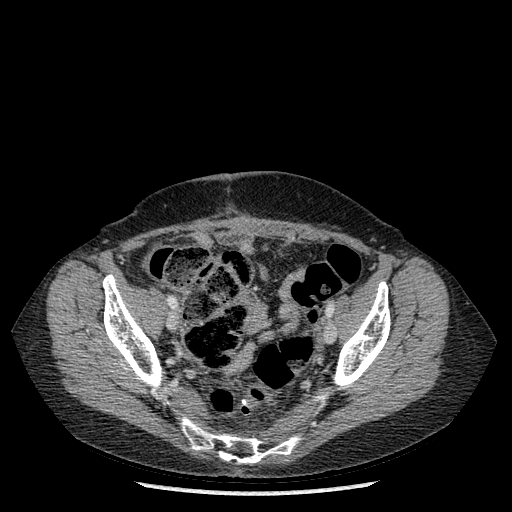 CT image

bone:
  - [180,415,300,463]
  - [103,274,176,403]
  - [334,281,390,388]